Image size 512x512 | CT | Slice 292/547

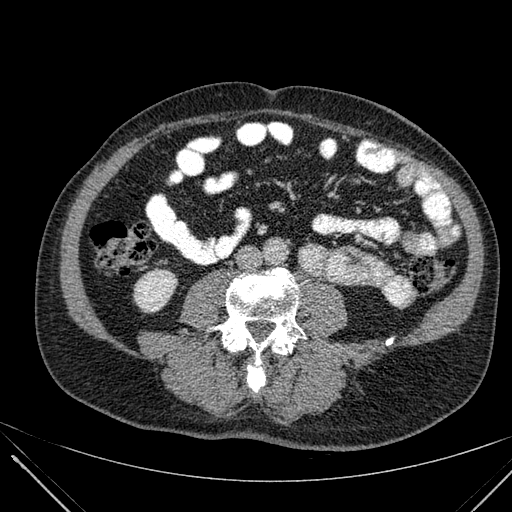

The kidney is bounded by l=134, t=270, r=176, b=311.